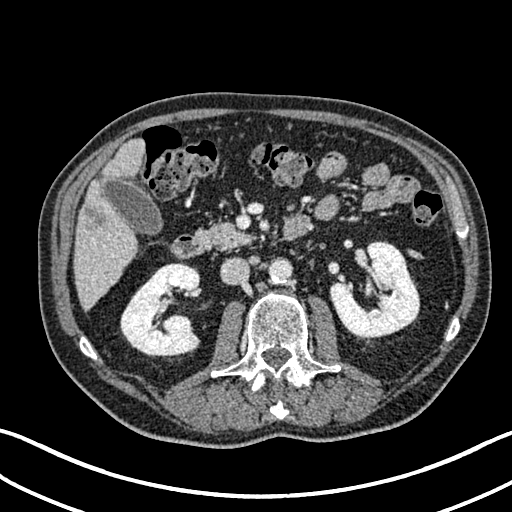
CT slice; Image size 512x512

focal_liver_lesion:
  - box=[85, 208, 104, 226]
liver:
  - box=[75, 179, 135, 310]
  - box=[102, 139, 144, 178]
kidney:
  - box=[331, 242, 419, 336]
  - box=[121, 264, 199, 355]